FLAIR MR.
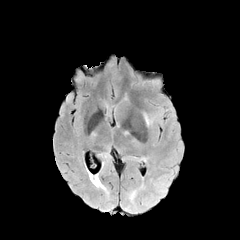
T1-weighted magnetic resonance.
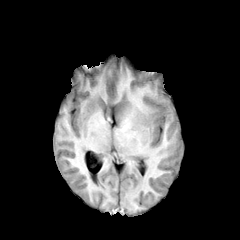
Post-contrast T1-weighted MR image.
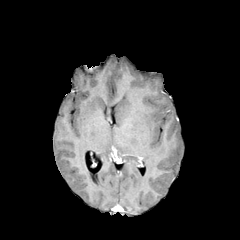
T2-weighted MR.
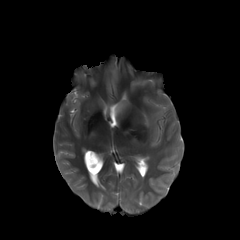
Brain
edema: rect(143, 114, 150, 126)